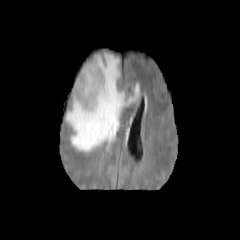
FLAIR MR.
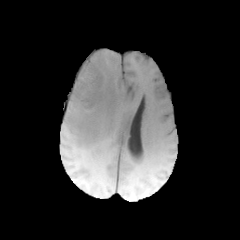
T1-weighted magnetic resonance.
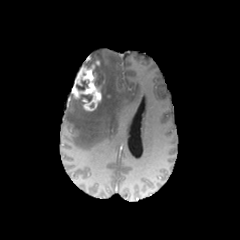
Post-contrast T1-weighted MR image of the same slice.
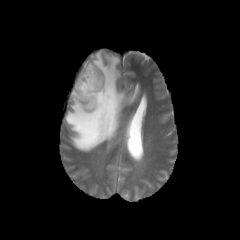
T2-weighted magnetic resonance.
Brain; Image size 240x240
<segmentation>
  <non-enhancing_tumor_core>region(82, 58, 108, 105); region(76, 80, 87, 90); region(75, 94, 92, 107)</non-enhancing_tumor_core>
  <edema>region(65, 51, 139, 152)</edema>
  <enhancing_tumor>region(71, 65, 102, 111)</enhancing_tumor>
</segmentation>